512x512 px, CT scan slice, Field of view 360 mm wide, 0.80 mm slice spacing 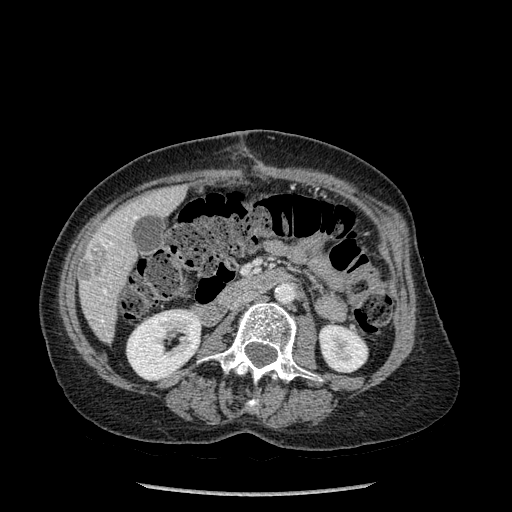
Liver: bounding box 77 185 186 342.
Liver lesion: bounding box 79 259 93 278, 91 249 105 262.
Bone: bounding box 247 396 258 410, 199 301 315 382.
Kidney: bounding box 127 310 200 379, 319 325 367 371.